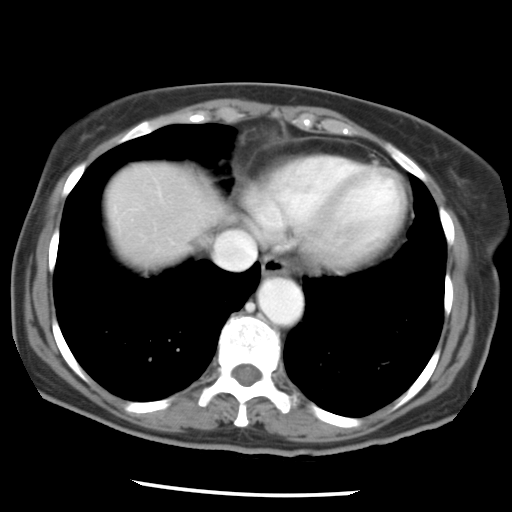

512x512 | Abdomen | Computed tomography

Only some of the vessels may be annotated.
Annotated regions:
- hepatic vessel: (216, 232, 255, 267)